Slice 143/836; CT slice 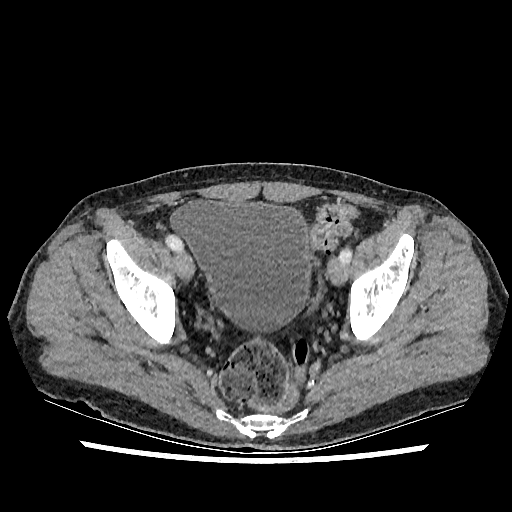
* urinary bladder: 175,198,314,333